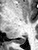
MRI slice
<segmentation>
  <posterior_hippocampus>left=13, top=37, right=25, bottom=44</posterior_hippocampus>
</segmentation>